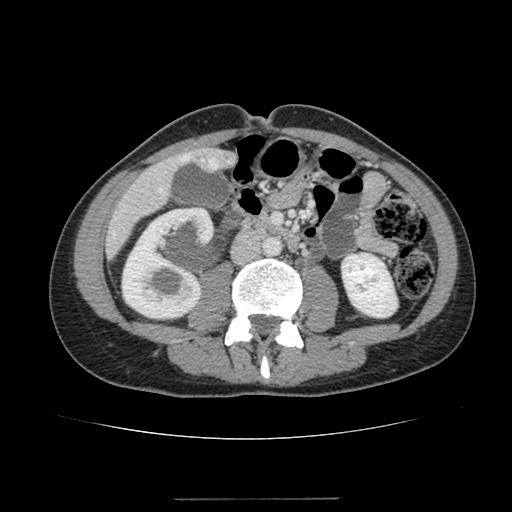

CT scan slice
kidney: (x1=122, y1=208, x2=212, y2=317), (x1=341, y1=253, x2=396, y2=316) | liver: (x1=105, y1=148, x2=236, y2=259)